Computed tomography, Slice index 34
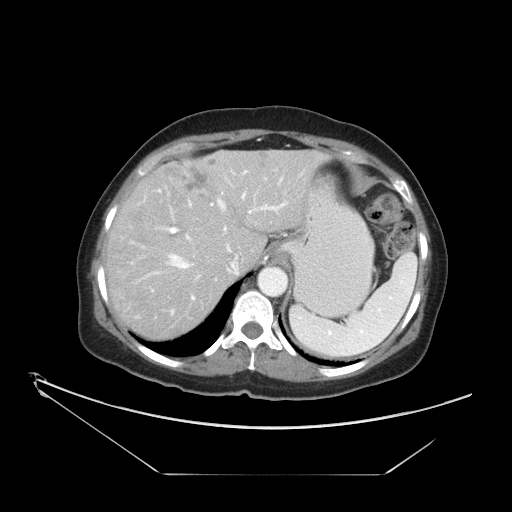

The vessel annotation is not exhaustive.
liver tumor: box(256, 153, 265, 166); box(166, 166, 207, 191) | hepatic vessel: box(221, 204, 224, 207); box(249, 210, 251, 212); box(170, 255, 188, 267); box(192, 296, 194, 299); box(187, 236, 188, 238); box(170, 228, 175, 232); box(171, 309, 173, 313); box(218, 201, 220, 203)